512x512 px | CT scan slice | Abdomen | Slice 241 of 605 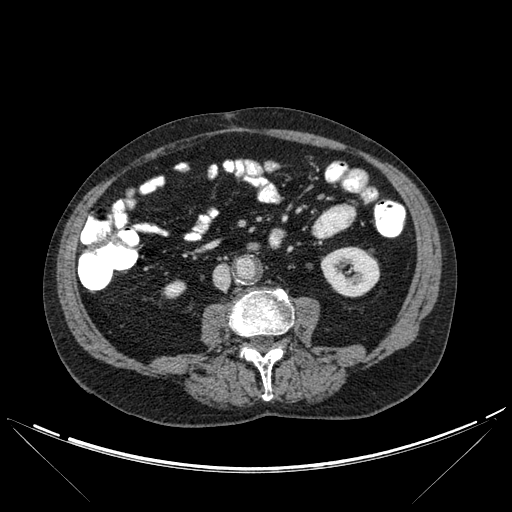

2 kidney regions are bounded by (left=321, top=247, right=379, bottom=296), (left=165, top=282, right=184, bottom=297). 2 bone regions appear at (left=241, top=345, right=283, bottom=400), (left=230, top=289, right=293, bottom=336).